FLAIR MR.
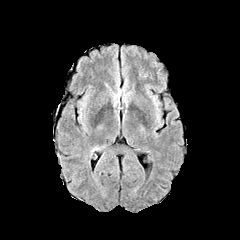
T1-weighted MRI.
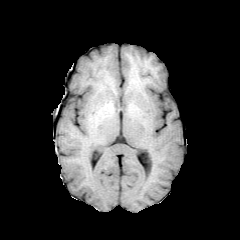
Post-contrast T1-weighted MR.
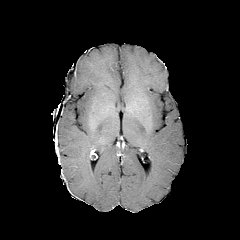
T2-weighted MR.
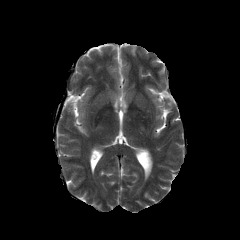
Head
<segmentation>
  <edema><bbox>93, 145, 105, 151</bbox></edema>
</segmentation>